Computed tomography; Abdomen
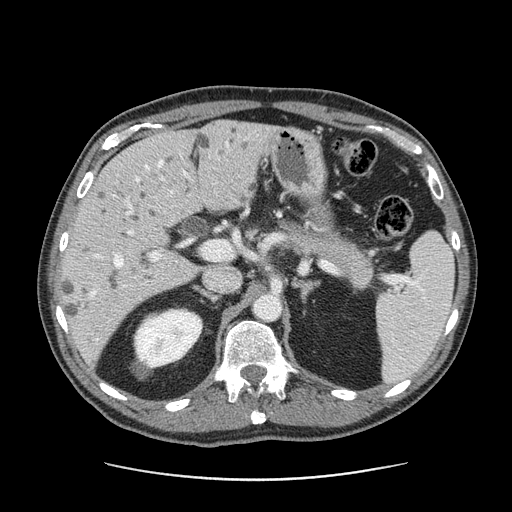 {"pancreas": ["[x1=279, y1=220, x2=372, y2=290]"]}